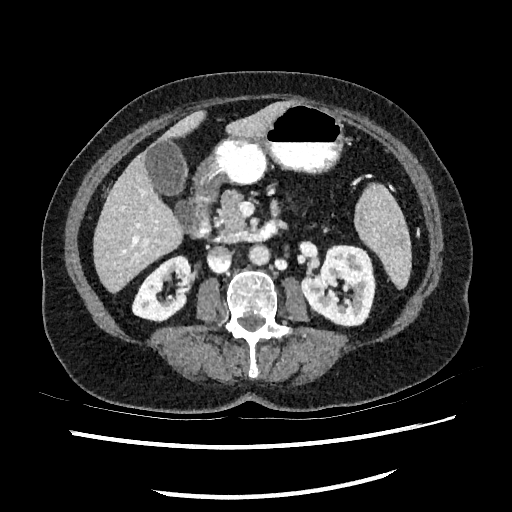

Liver; CT image
Annotated regions:
* liver: box(227, 102, 287, 138); box(157, 113, 201, 142); box(93, 150, 182, 288)
* kidney: box(302, 246, 374, 325); box(307, 246, 316, 256); box(133, 257, 189, 320)